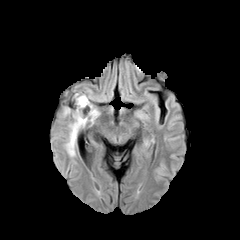
FLAIR MR image.
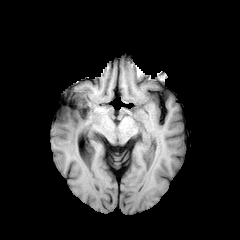
T1-weighted magnetic resonance of the same slice.
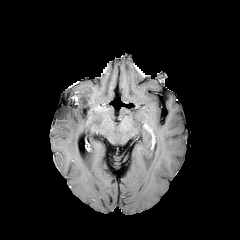
Post-contrast T1-weighted MR of the same slice.
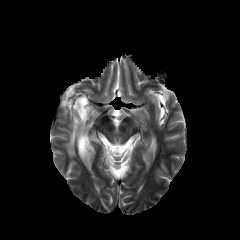
T2-weighted MRI.
Brain.
Non-enhancing tumor core at <box>72,84,81,108</box>.
Edema at <box>59,90,99,157</box>.